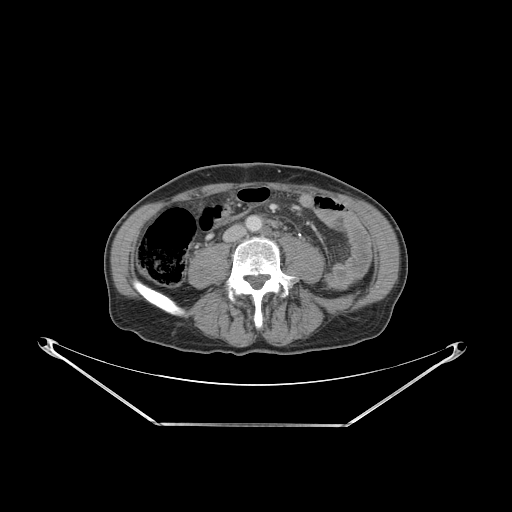
CT image

{
  "bone": [
    "(x1=228, y1=238, x2=289, y2=327)",
    "(x1=135, y1=282, x2=181, y2=313)"
  ]
}